CT scan slice, Image size 512x512

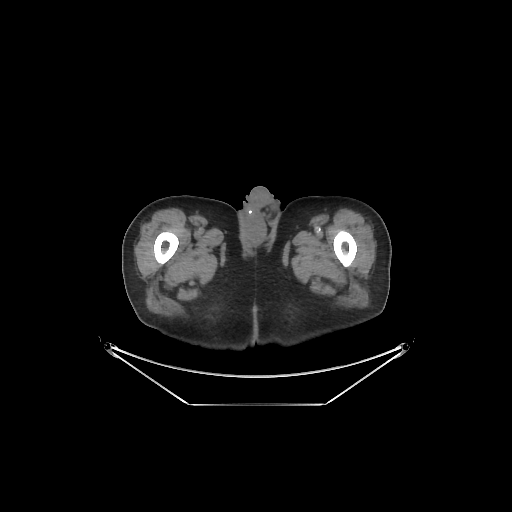 {"bone": ["154, 230, 178, 264", "333, 230, 356, 266"]}